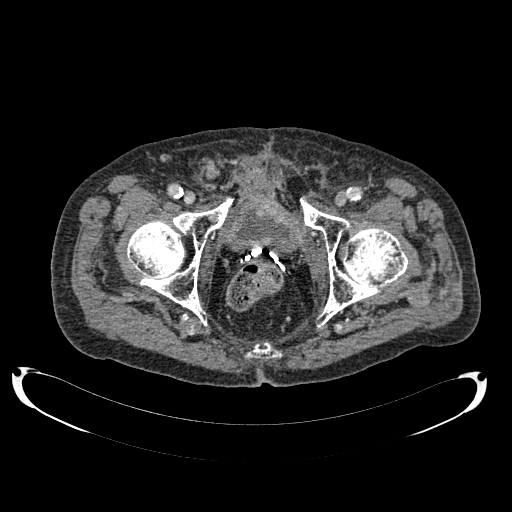 Pelvis; CT scan slice
The urinary bladder is bounded by [x1=237, y1=211, x2=287, y2=240].